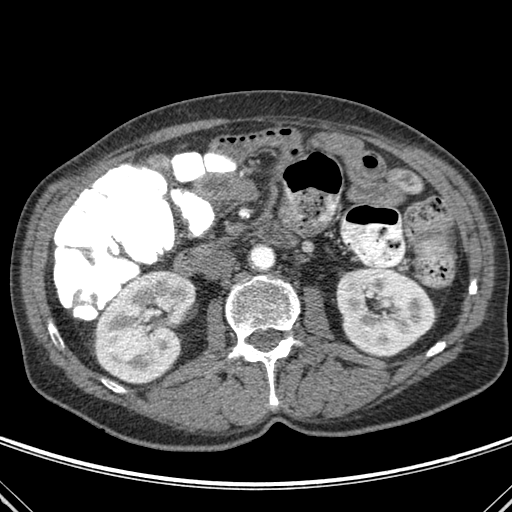

CT slice

Bone = x1=240, y1=209, x2=248, y2=217; x1=426, y1=342, x2=445, y2=356; x1=48, y1=321, x2=62, y2=343; x1=469, y1=281, x2=476, y2=294; x1=102, y1=379, x2=125, y2=392; x1=225, y1=275, x2=301, y2=405.
Kidney = x1=96, y1=274, x2=194, y2=382; x1=337, y1=265, x2=434, y2=355.